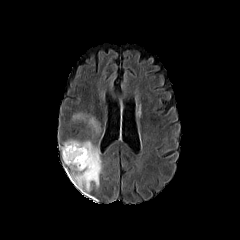
FLAIR MR.
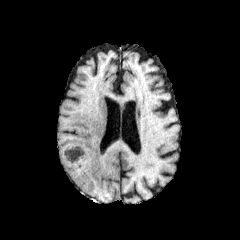
Same slice, T1-weighted MRI.
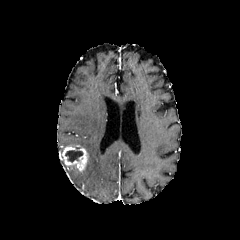
Post-contrast T1-weighted MRI of the same slice.
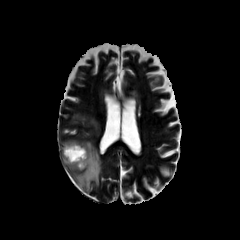
T2-weighted MR image.
Head
Segmented structures:
- enhancing tumor: x1=61, y1=145, x2=89, y2=172
- edema: x1=63, y1=139, x2=102, y2=194; x1=72, y1=112, x2=100, y2=134
- non-enhancing tumor core: x1=64, y1=150, x2=82, y2=162